Slice 59/155
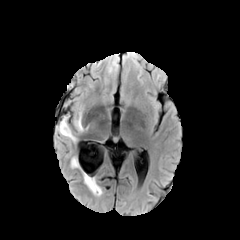
FLAIR MRI.
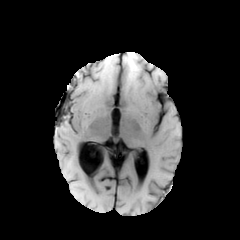
T1-weighted MR image.
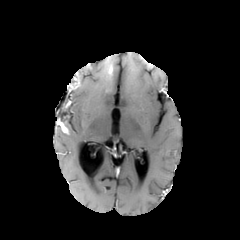
Same slice, post-contrast T1-weighted MR.
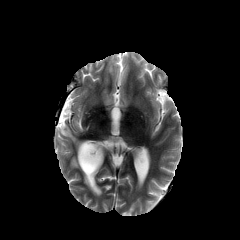
T2-weighted MR.
Segmented structures:
* edema: (56,116,76,142), (83,173,101,195), (74,108,83,132), (71,157,78,167)
* enhancing tumor: (58,121,67,133)